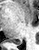

Magnetic resonance
Posterior hippocampus: bounding box rect(13, 41, 22, 44).